Abdomen | Slice 67 of 114 | Computed tomography 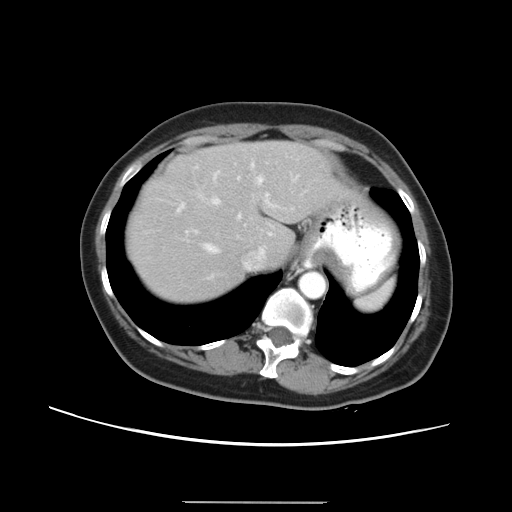
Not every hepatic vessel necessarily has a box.
Segmented structures:
• hepatic vessel: box(178, 203, 184, 210); box(205, 244, 215, 251); box(260, 249, 262, 250); box(214, 171, 218, 178); box(212, 198, 218, 203); box(257, 176, 262, 183); box(238, 214, 240, 217); box(237, 177, 238, 178)